Slice 76 of 155. 240x240. Brain.
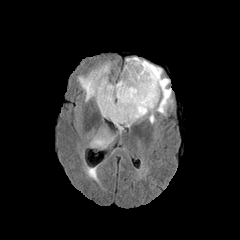
FLAIR magnetic resonance.
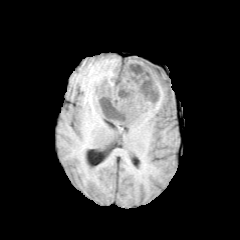
Same slice, T1-weighted MR image.
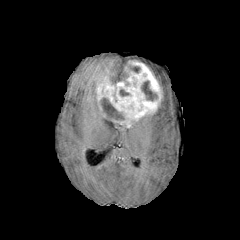
Post-contrast T1-weighted MR image of the same slice.
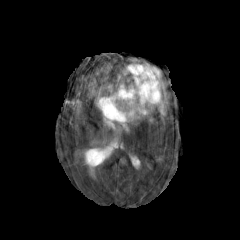
T2-weighted magnetic resonance of the same slice.
<segmentation>
  <enhancing_tumor>95:60:163:127</enhancing_tumor>
  <edema>78:61:111:107, 115:124:125:134, 117:57:173:124, 91:125:114:148</edema>
  <non-enhancing_tumor_core>119:89:131:96, 100:98:124:120, 141:81:157:101, 129:66:141:73</non-enhancing_tumor_core>
</segmentation>